CT scan slice | Abdomen | Image width 344 mm | Image size 512x512 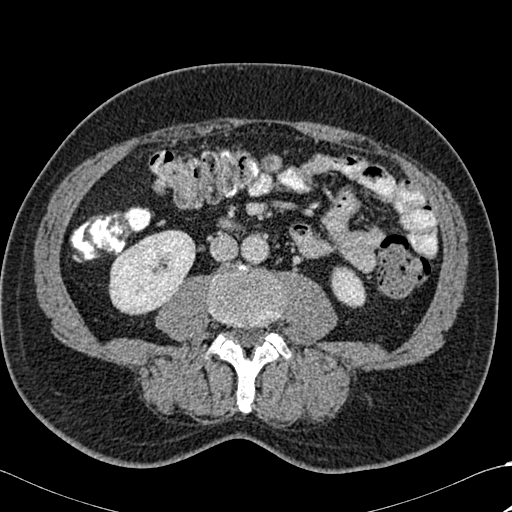

2 kidney regions appear at (110,231,194,313), (332,269,364,304). 2 bone regions are located at (207,264,286,329), (206,332,290,411).